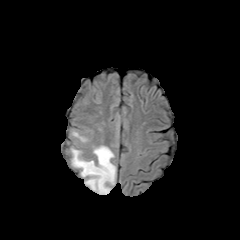
FLAIR MRI.
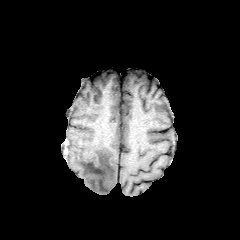
T1-weighted MR.
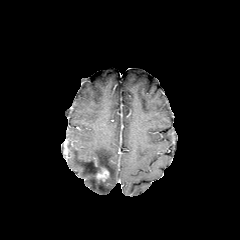
Post-contrast T1-weighted magnetic resonance.
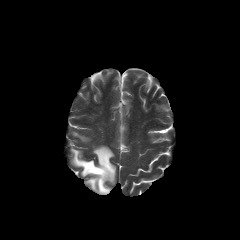
Same slice, T2-weighted magnetic resonance.
Non-enhancing tumor core: rect(91, 176, 107, 191); rect(83, 160, 112, 174).
Enhancing tumor: rect(96, 168, 109, 181).
Edema: rect(70, 143, 116, 194); rect(72, 131, 88, 142).